240x240 px. Slice 61 of 155.
FLAIR magnetic resonance.
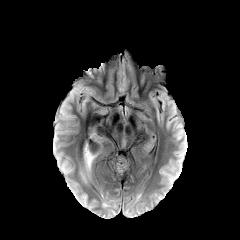
T1-weighted MRI.
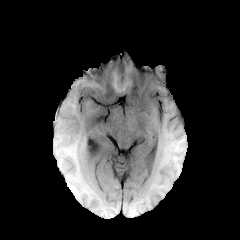
Post-contrast T1-weighted MR.
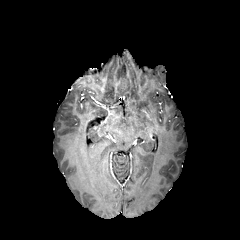
T2-weighted magnetic resonance.
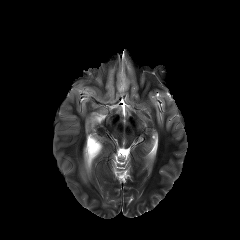
<segmentation>
  <edema>bbox=[84, 149, 93, 170]</edema>
</segmentation>